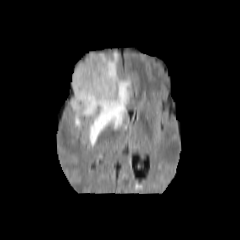
FLAIR MR.
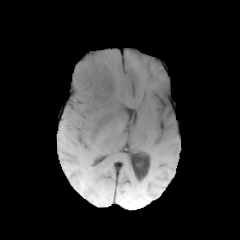
T1-weighted magnetic resonance.
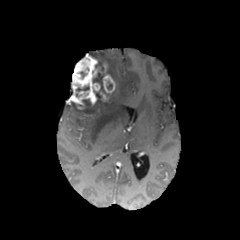
Post-contrast T1-weighted MR.
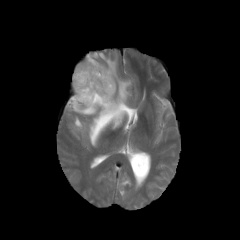
T2-weighted MR of the same slice.
Head, Image size 240x240
Edema = rect(88, 51, 132, 146); rect(74, 114, 81, 128).
Non-enhancing tumor core = rect(71, 92, 113, 114); rect(92, 72, 106, 93); rect(89, 52, 107, 70).
Enhancing tumor = rect(68, 53, 115, 109).